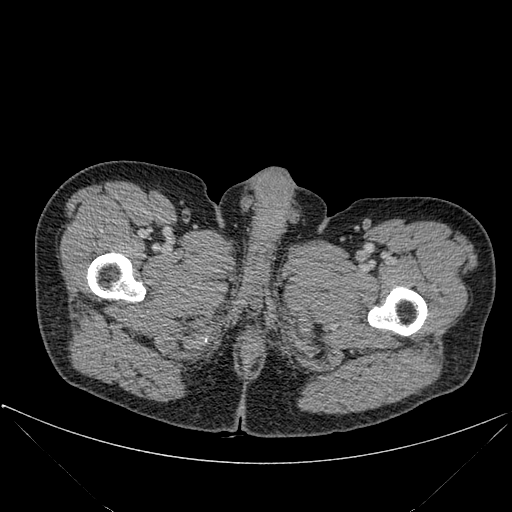
512x512 | CT slice
bone:
  - 87,253,145,301
  - 368,287,427,335